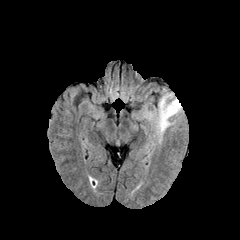
FLAIR magnetic resonance.
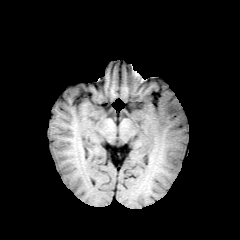
T1-weighted MRI.
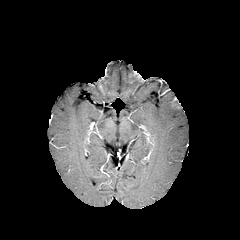
Post-contrast T1-weighted MR.
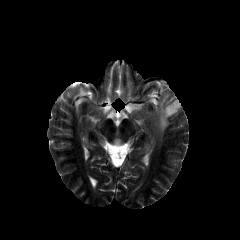
T2-weighted magnetic resonance.
Brain, 240x240
Edema: bounding box <box>136,88,183,141</box>.
Enhancing tumor: bounding box <box>170,97,182,109</box>.